Abdomen, 512x512 px, CT slice, Field of view 458 mm wide, 2.50 mm slice spacing 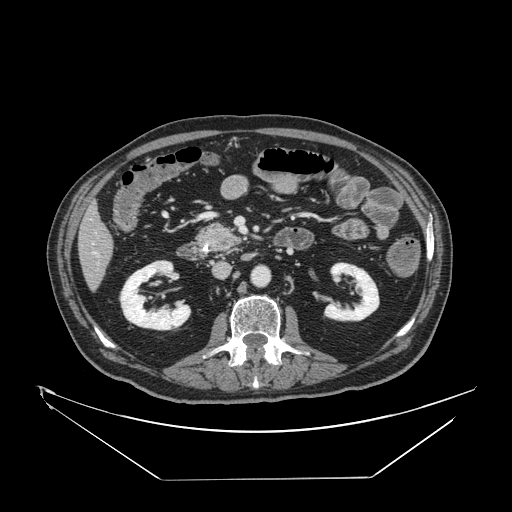 Pancreas: bounding box box=[190, 219, 243, 260].
Pancreatic tumor: bounding box box=[201, 227, 236, 250].